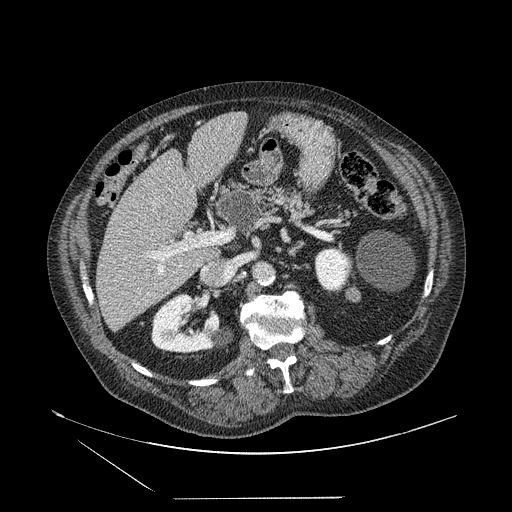 CT scan slice; 512x512 px
The pancreas is at (left=215, top=181, right=331, bottom=230). The pancreatic tumor is located at (left=221, top=189, right=258, bottom=228).